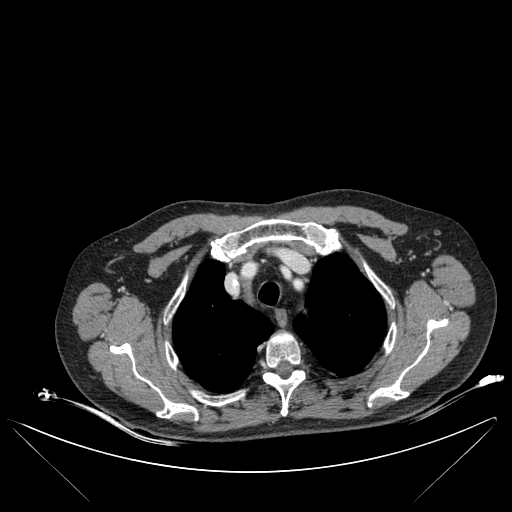

Computed tomography
Lung: bounding box <box>293,253,386,375</box>, <box>259,283,278,304</box>, <box>173,260,273,392</box>.
Bone: bounding box <box>266,332,300,367</box>, <box>364,264,391,304</box>, <box>165,342,177,368</box>, <box>384,323,396,353</box>, <box>263,370,305,415</box>, <box>211,219,340,261</box>, <box>191,391,244,405</box>, <box>368,319,447,406</box>, <box>110,343,198,419</box>, <box>167,277,186,317</box>.